FLAIR MR.
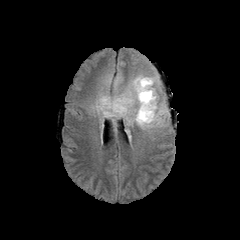
T1-weighted MRI.
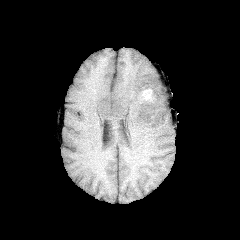
Post-contrast T1-weighted MRI.
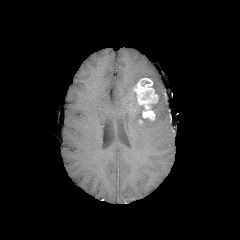
T2-weighted MR.
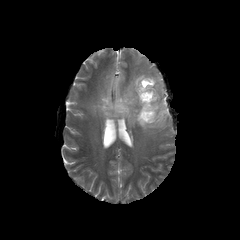
Brain
{
  "edema": [
    "region(91, 69, 170, 133)"
  ],
  "enhancing_tumor": [
    "region(133, 78, 158, 120)"
  ],
  "non-enhancing_tumor_core": [
    "region(123, 92, 163, 123)",
    "region(145, 76, 157, 93)"
  ]
}